512x512; CT; Abdomen; Slice 134 of 168 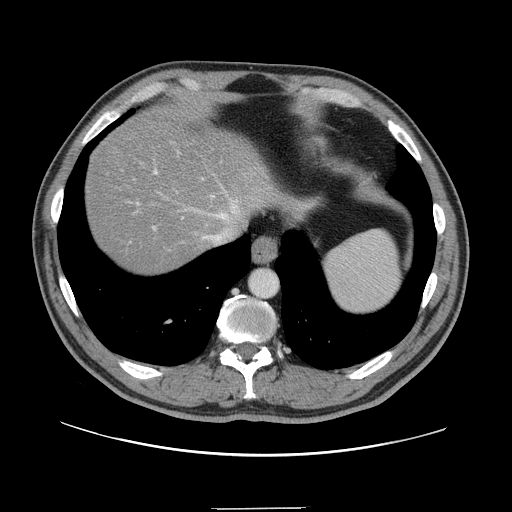 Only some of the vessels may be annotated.
7 hepatic vessel regions are bounded by (x1=210, y1=213, x2=228, y2=219), (x1=232, y1=201, x2=237, y2=213), (x1=153, y1=227, x2=155, y2=230), (x1=154, y1=171, x2=157, y2=174), (x1=138, y1=203, x2=139, y2=206), (x1=212, y1=196, x2=213, y2=198), (x1=205, y1=236, x2=218, y2=243).